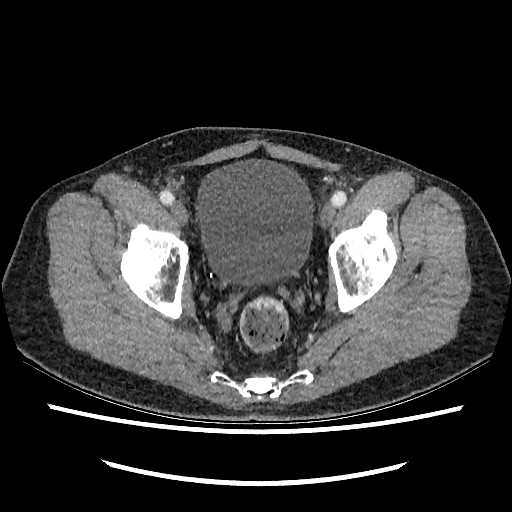

CT. 512x512. Pelvis.
{
  "urinary_bladder": [
    "bbox(195, 159, 314, 286)"
  ]
}